Image size 512x512; CT image; Abdomen
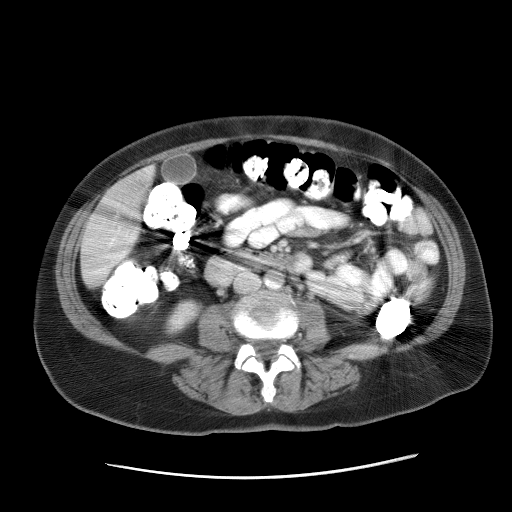 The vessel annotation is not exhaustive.
3 hepatic vessel regions are bounded by box(86, 268, 107, 275); box(111, 252, 125, 261); box(127, 236, 134, 241).